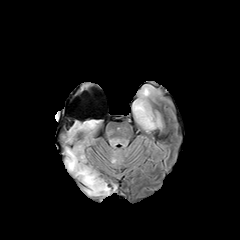
FLAIR MR.
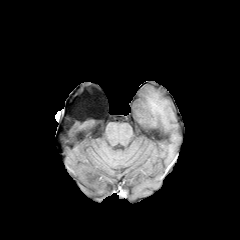
T1-weighted magnetic resonance.
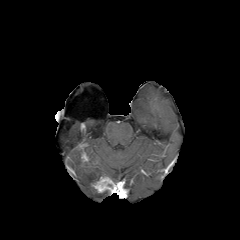
Post-contrast T1-weighted MRI of the same slice.
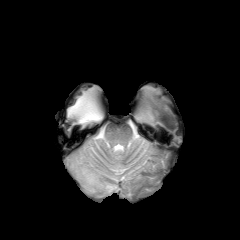
T2-weighted MRI.
Head, Image size 240x240
2 non-enhancing tumor core regions are bounded by <box>92,175,122,190</box>, <box>80,144,87,159</box>. The enhancing tumor is located at <box>93,178,117,191</box>. 3 edema regions are bounded by <box>136,104,151,125</box>, <box>72,120,99,129</box>, <box>65,145,109,195</box>.